Magnetic resonance; Hippocampus 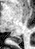

Annotated regions:
- posterior hippocampus: [10,36,21,42]